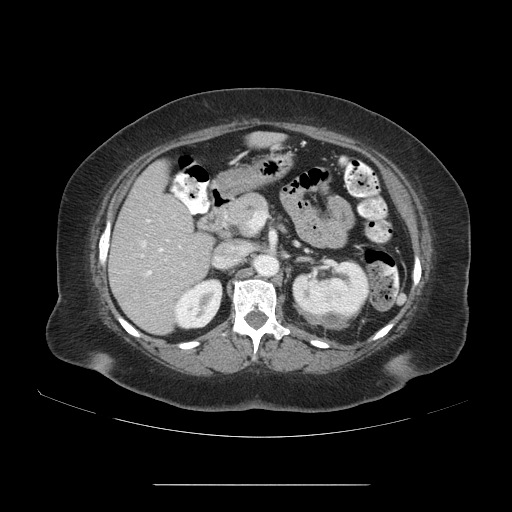 CT, Liver

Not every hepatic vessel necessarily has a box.
Segmented structures:
• hepatic vessel: bbox=[145, 271, 150, 275]; bbox=[145, 219, 148, 221]; bbox=[141, 242, 144, 246]; bbox=[215, 248, 242, 265]; bbox=[158, 249, 161, 251]; bbox=[254, 218, 262, 223]